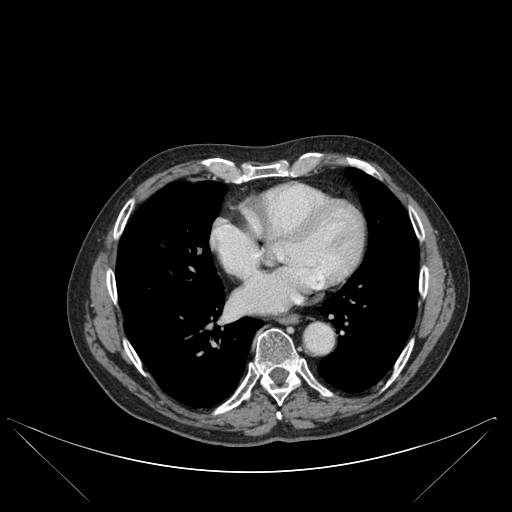
CT
lung: [115, 181, 262, 406], [317, 167, 418, 392] | bone: [214, 329, 331, 413], [123, 341, 142, 372], [106, 270, 116, 302], [410, 208, 424, 239], [300, 154, 319, 159], [386, 341, 413, 386], [114, 200, 133, 237], [419, 267, 428, 296], [202, 159, 289, 182]